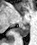
Medial temporal lobe | MRI slice | 37x45 px
Segmented structures:
• posterior hippocampus: region(15, 26, 28, 37)